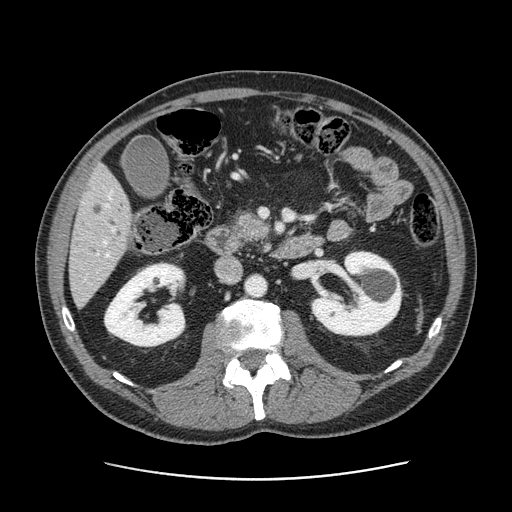
512x512 | Computed tomography

The pancreas is bounded by region(234, 211, 269, 242).